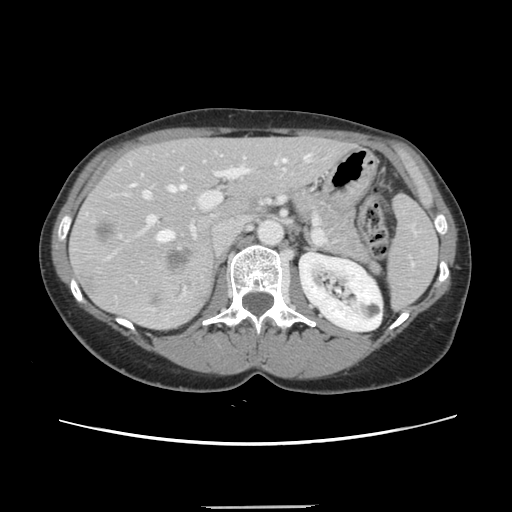
CT scan slice | 512x512 | Liver
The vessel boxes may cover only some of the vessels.
* liver tumor: {"x1": 96, "y1": 223, "x2": 115, "y2": 241}, {"x1": 166, "y1": 248, "x2": 191, "y2": 270}
* hepatic vessel: {"x1": 142, "y1": 215, "x2": 155, "y2": 231}, {"x1": 190, "y1": 226, "x2": 195, "y2": 237}, {"x1": 214, "y1": 166, "x2": 248, "y2": 177}, {"x1": 130, "y1": 184, "x2": 134, "y2": 185}, {"x1": 303, "y1": 154, "x2": 310, "y2": 161}, {"x1": 282, "y1": 159, "x2": 285, "y2": 161}, {"x1": 143, "y1": 191, "x2": 149, "y2": 197}, {"x1": 199, "y1": 191, "x2": 220, "y2": 207}, {"x1": 275, "y1": 162, "x2": 276, "y2": 163}, {"x1": 180, "y1": 167, "x2": 182, "y2": 170}, {"x1": 168, "y1": 185, "x2": 184, "y2": 191}, {"x1": 156, "y1": 229, "x2": 173, "y2": 240}